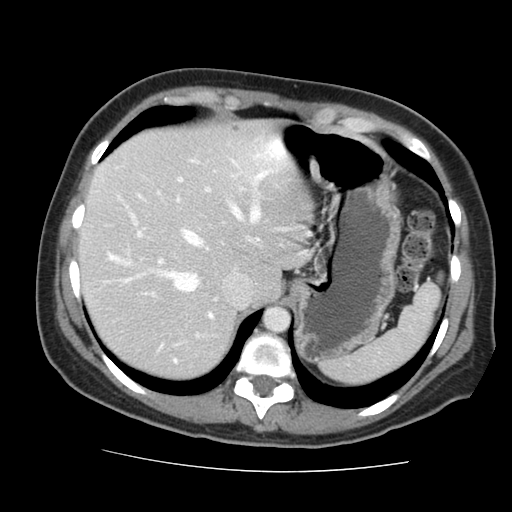
CT slice | Liver

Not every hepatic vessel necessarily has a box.
The principal 15 hepatic vessel regions (of 22) are located at rect(107, 254, 120, 261); rect(122, 280, 129, 282); rect(137, 232, 140, 236); rect(250, 207, 259, 222); rect(178, 179, 181, 181); rect(205, 188, 209, 191); rect(162, 272, 197, 291); rect(232, 206, 240, 218); rect(233, 174, 238, 176); rect(254, 141, 285, 166); rect(158, 260, 161, 263); rect(239, 188, 242, 190); rect(130, 214, 135, 223); rect(252, 170, 267, 183); rect(253, 239, 257, 242).